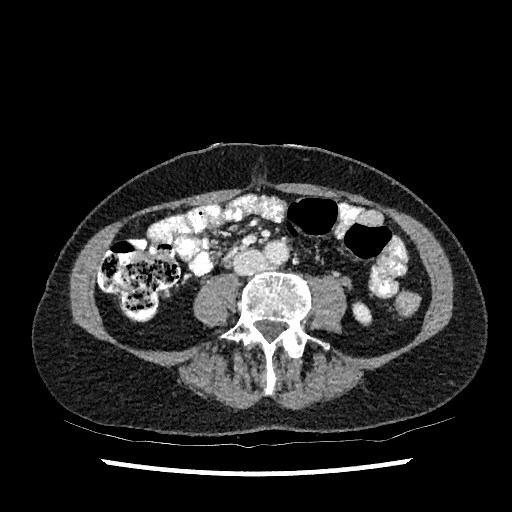
Abdomen. CT.
- kidney: rect(354, 305, 370, 321)